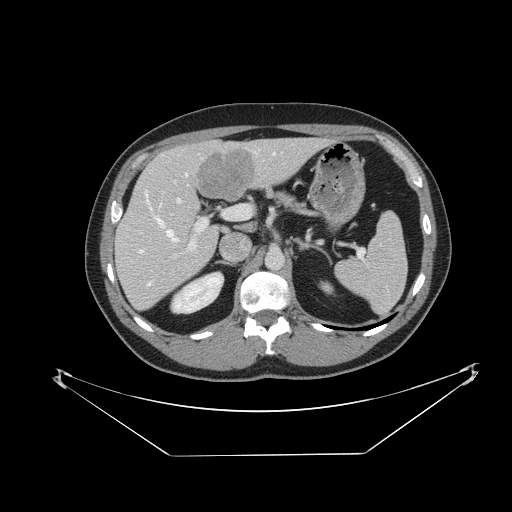 CT scan slice
<segmentation>
  <spleen>box=[336, 212, 406, 313]</spleen>
</segmentation>